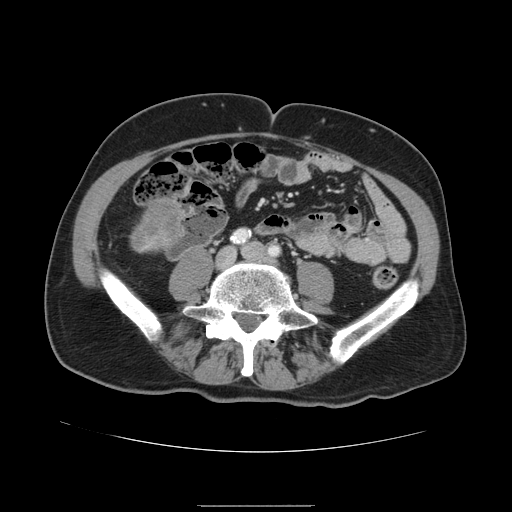

CT scan slice. Liver. Image size 512x512. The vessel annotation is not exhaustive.
The liver tumor appears at bbox(132, 200, 180, 246).